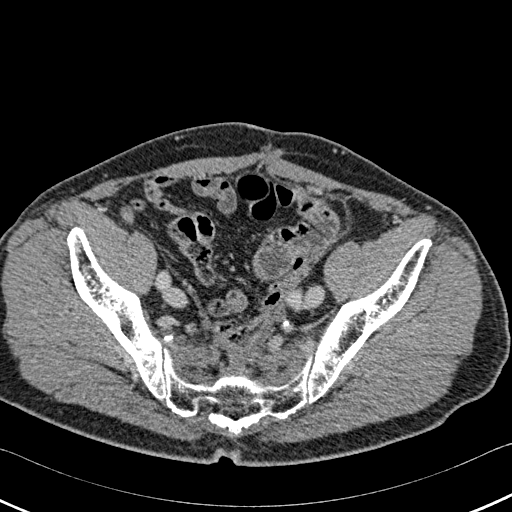 512x512; Computed tomography
Segmented structures:
• bone: (left=67, top=227, right=431, bottom=433)